FLAIR magnetic resonance.
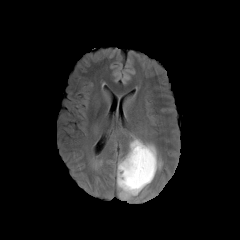
T1-weighted magnetic resonance.
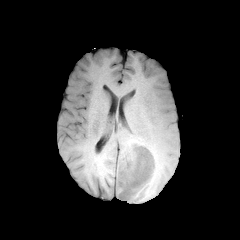
Post-contrast T1-weighted MR image.
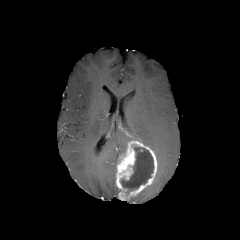
T2-weighted magnetic resonance.
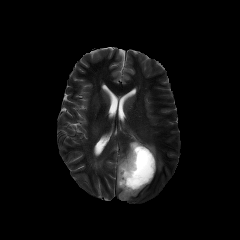
240x240.
Annotated regions:
* non-enhancing tumor core: 121,147,153,188
* edema: 127,134,163,170
* enhancing tumor: 116,141,156,200